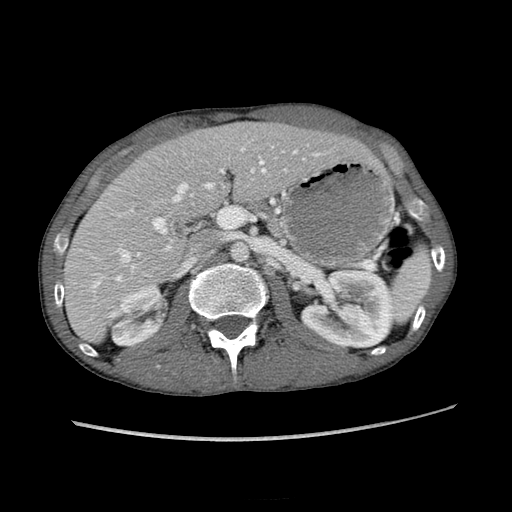 512x512 | CT slice

Segmented structures:
• kidney: region(302, 271, 393, 346); region(110, 286, 167, 344)
• liver: region(62, 120, 375, 344)